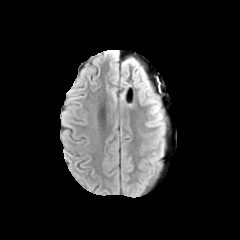
FLAIR magnetic resonance.
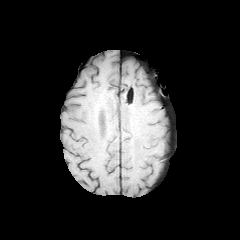
T1-weighted MR image of the same slice.
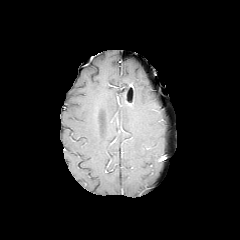
Post-contrast T1-weighted magnetic resonance.
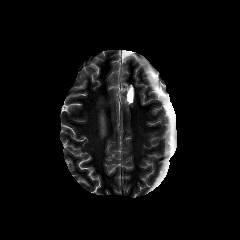
Same slice, T2-weighted MRI.
240x240 px
{"edema": ["region(150, 112, 164, 139)", "region(142, 72, 161, 114)"]}